FLAIR MRI.
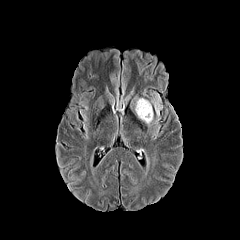
T1-weighted magnetic resonance.
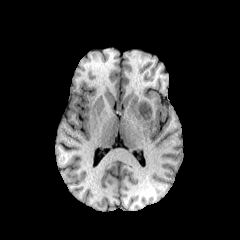
Post-contrast T1-weighted MRI.
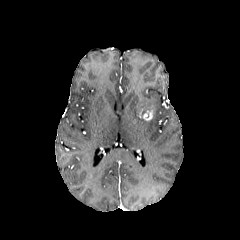
T2-weighted MRI.
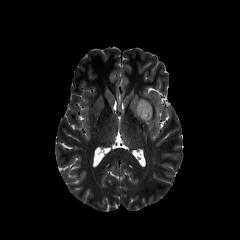
Brain
Segmented structures:
• edema: 135:93:162:127
• enhancing tumor: 143:110:153:120